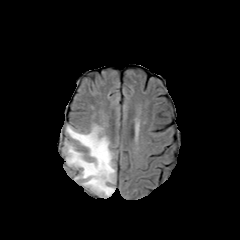
FLAIR MR.
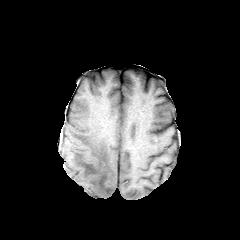
Same slice, T1-weighted MR image.
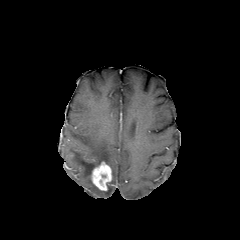
Post-contrast T1-weighted magnetic resonance.
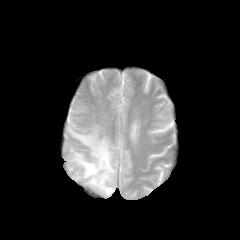
T2-weighted MRI of the same slice.
240x240
Enhancing tumor: 91:162:112:190.
Edema: 66:125:115:197.